512x512, CT scan slice
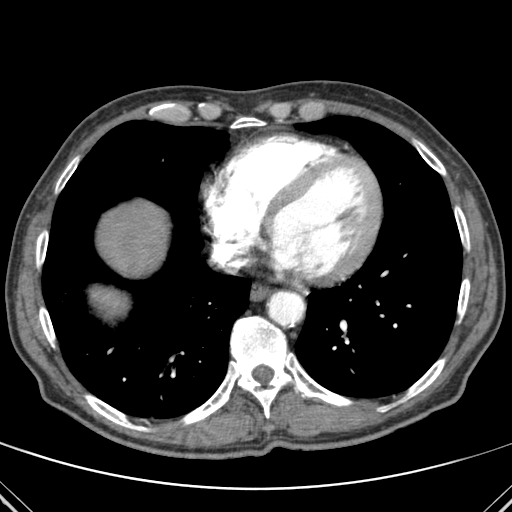

<segmentation>
  <lung>42:120:250:418, 295:116:462:397</lung>
  <bone>36:231:47:265, 231:117:264:128, 455:206:469:247, 85:395:149:431, 149:103:174:113, 407:359:444:398, 458:279:469:318, 182:316:351:424, 39:307:54:346, 55:157:78:191, 415:142:445:175</bone>
  <liver>93:289:120:312, 97:201:166:277</liver>
</segmentation>